Slice index 19, 512x512, Liver, Computed tomography

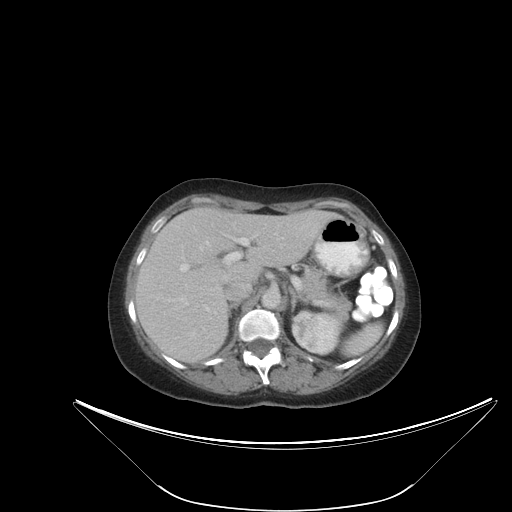
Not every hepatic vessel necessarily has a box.
hepatic vessel: l=232, t=237, r=248, b=244; l=181, t=264, r=187, b=270; l=224, t=252, r=241, b=261